Slice index 92, CT scan slice 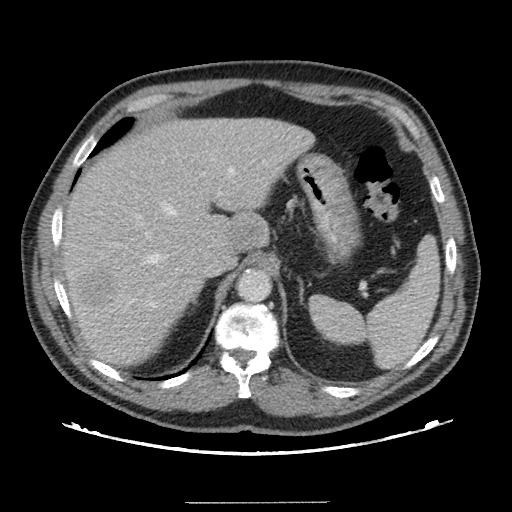
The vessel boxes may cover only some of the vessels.
{
  "hepatic_vessel": [
    "box(135, 207, 136, 209)",
    "box(162, 202, 176, 215)",
    "box(143, 231, 150, 237)",
    "box(132, 213, 144, 226)",
    "box(162, 157, 165, 162)",
    "box(228, 167, 234, 175)",
    "box(143, 255, 160, 262)",
    "box(146, 293, 155, 302)"
  ],
  "liver_tumor": [
    "box(71, 270, 117, 308)"
  ]
}